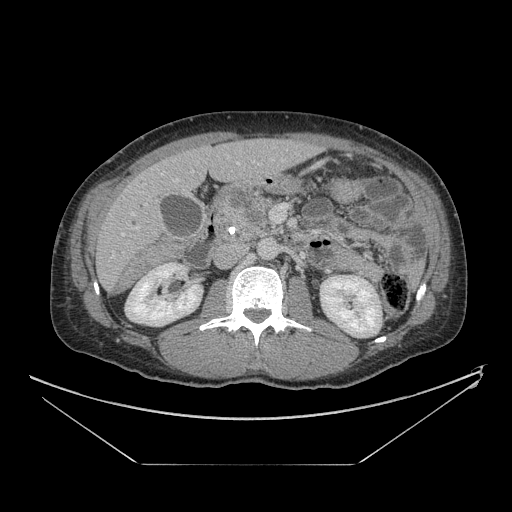
CT | Abdomen
<segmentation>
  <pancreatic_tumor>[x1=227, y1=188, x2=258, y2=221]</pancreatic_tumor>
  <pancreas>[x1=215, y1=187, x2=278, y2=242]</pancreas>
</segmentation>